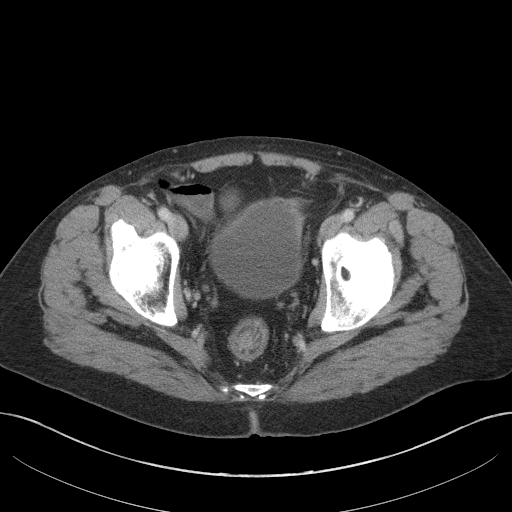 Lower abdomen, CT
The urinary bladder is at 208, 200, 302, 298.